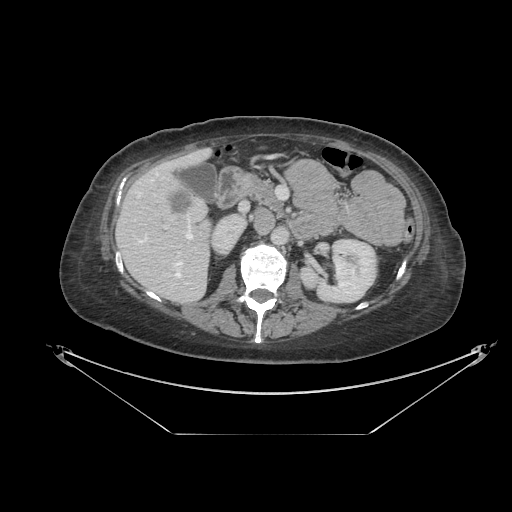

CT. 512x512. <segmentation>
  <pancreas>l=251, t=181, r=283, b=214</pancreas>
</segmentation>